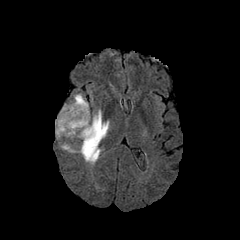
FLAIR magnetic resonance.
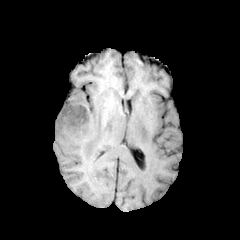
T1-weighted MRI.
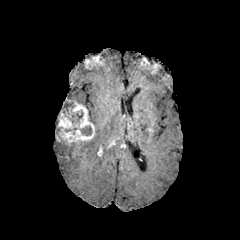
Post-contrast T1-weighted MR image of the same slice.
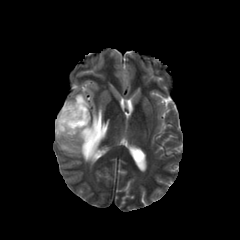
T2-weighted MR.
The enhancing tumor is located at [x1=56, y1=100, x2=95, y2=144]. The edema lies within [x1=57, y1=93, x2=109, y2=165]. 2 non-enhancing tumor core regions are bounded by [x1=81, y1=126, x2=92, y2=136], [x1=75, y1=112, x2=83, y2=124].